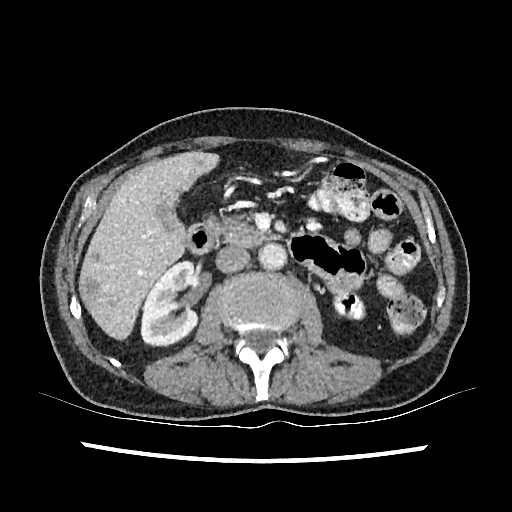

CT image; Abdomen
* kidney: box=[141, 263, 197, 344]
* hepatic lesion: box=[90, 252, 100, 261]; box=[189, 174, 199, 182]; box=[84, 280, 99, 298]; box=[154, 200, 176, 229]
* liver: box=[81, 152, 218, 337]